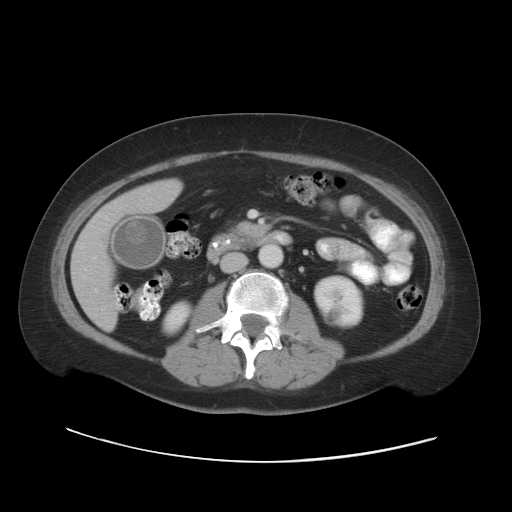 CT image.

Pancreas: bounding box (235, 221, 269, 240).